Slice 526 of 671; 512x512 px; CT 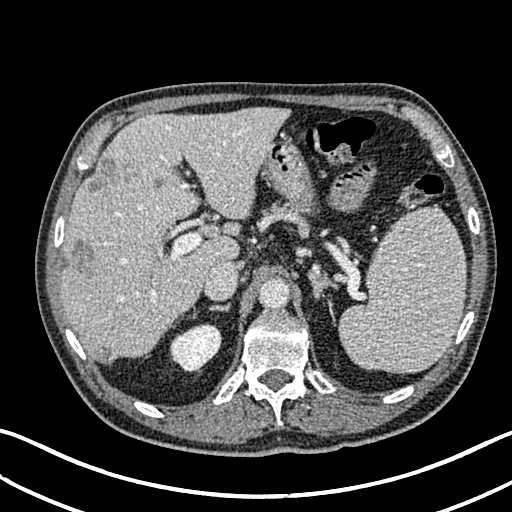
4 liver lesion regions are bounded by <box>103,348,110,357</box>, <box>72,240,93,276</box>, <box>86,155,135,193</box>, <box>153,178,164,187</box>. The liver appears at <box>63,107,288,364</box>. The kidney is at <box>171,325,220,370</box>.